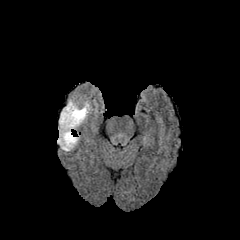
FLAIR magnetic resonance.
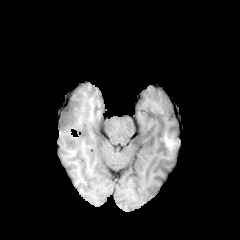
T1-weighted MR of the same slice.
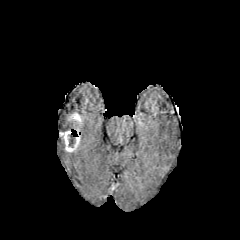
Post-contrast T1-weighted magnetic resonance of the same slice.
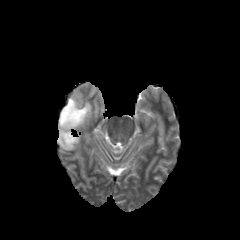
Same slice, T2-weighted magnetic resonance.
Non-enhancing tumor core — <box>59,100,81,125</box>, <box>68,134,76,147</box>.
Edema — <box>57,136,66,151</box>, <box>69,95,92,123</box>, <box>58,121,81,132</box>.
Enhancing tumor — <box>67,113,82,124</box>, <box>59,130,79,151</box>.